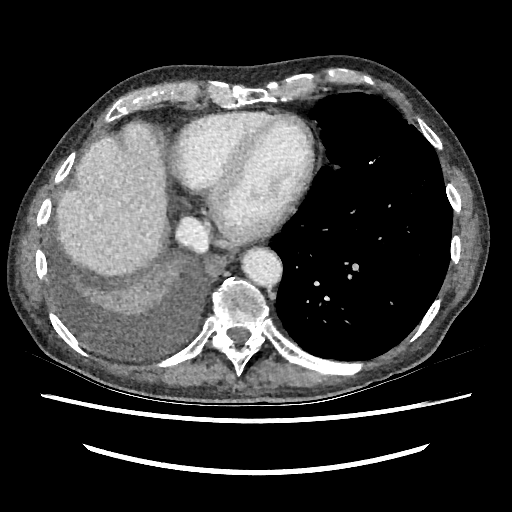
Abdomen; CT image
Liver: [x1=57, y1=124, x2=167, y2=275].